CT. Field of view 369x369 mm. 512x512 px. 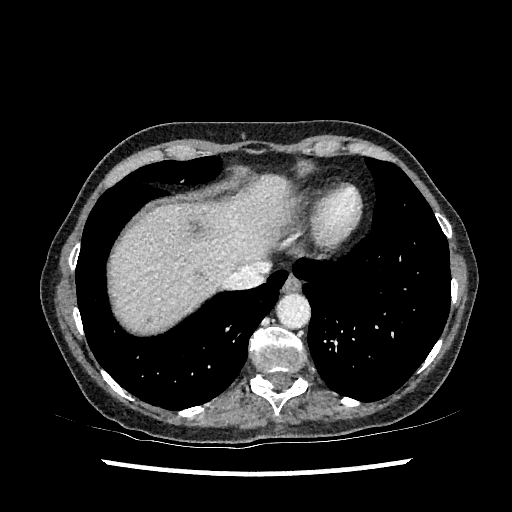 Hepatic lesion = [x1=187, y1=217, x2=209, y2=241], [x1=195, y1=270, x2=203, y2=277].
Liver = [x1=109, y1=177, x2=288, y2=331].